512x512 px, CT slice 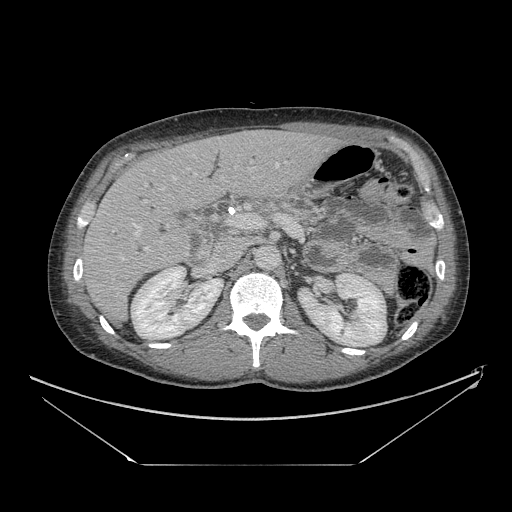

Pancreas: x1=252 y1=195 x2=324 y2=226.